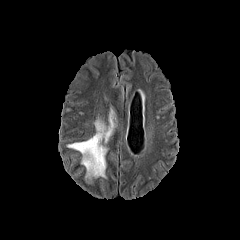
FLAIR magnetic resonance.
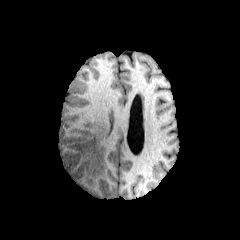
T1-weighted MRI.
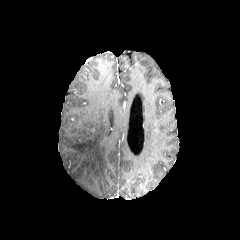
Same slice, post-contrast T1-weighted MRI.
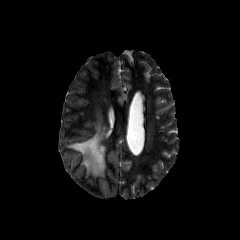
Same slice, T2-weighted MR image.
Brain.
<segmentation>
  <edema>66,107,116,183</edema>
</segmentation>